Head, 240x240
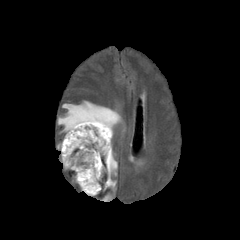
FLAIR magnetic resonance.
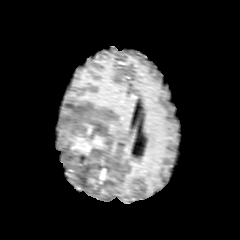
T1-weighted MRI.
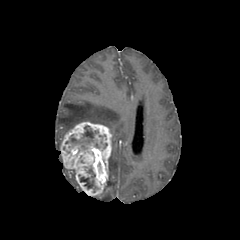
Post-contrast T1-weighted MR.
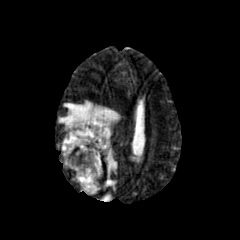
T2-weighted magnetic resonance.
Findings:
* edema: {"x1": 107, "y1": 153, "x2": 117, "y2": 190}, {"x1": 58, "y1": 101, "x2": 121, "y2": 133}
* non-enhancing tumor core: {"x1": 71, "y1": 126, "x2": 98, "y2": 145}, {"x1": 80, "y1": 178, "x2": 93, "y2": 188}
* enhancing tumor: {"x1": 60, "y1": 121, "x2": 112, "y2": 195}